Field of view 400x400 mm, Image size 320x320, Magnetic resonance, Cardiac 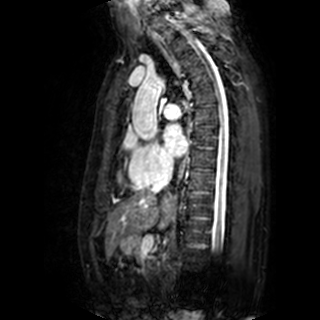 Left atrium: (left=162, top=124, right=187, bottom=157).